CT slice; Field of view 350x350 mm 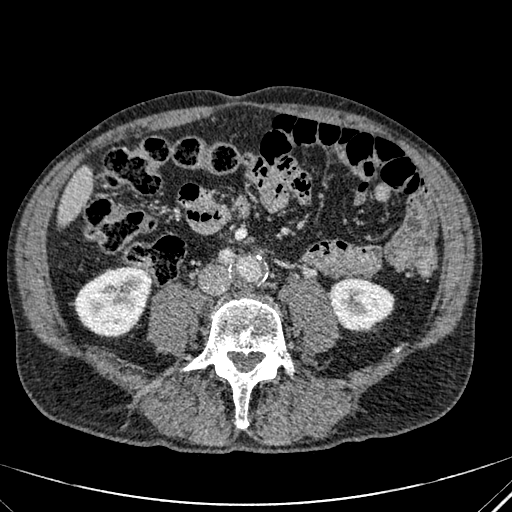 2 kidney regions are located at <bbox>331, 279, 392, 329</bbox>, <bbox>76, 268, 150, 335</bbox>. The liver is at <bbox>58, 167, 91, 224</bbox>.